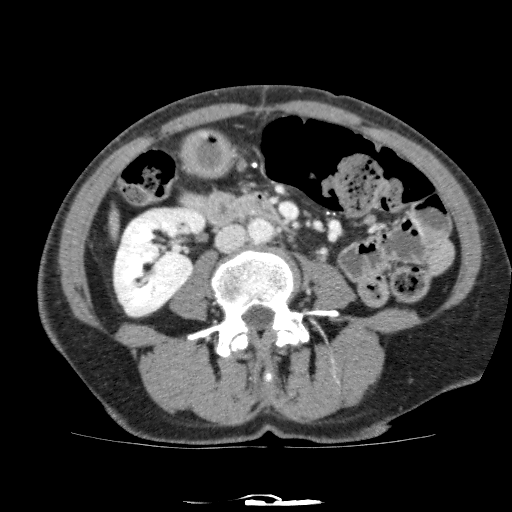
Computed tomography
Liver: rect(108, 209, 119, 237).
Kidney: rect(114, 209, 204, 315).